CT image; 512x512 px

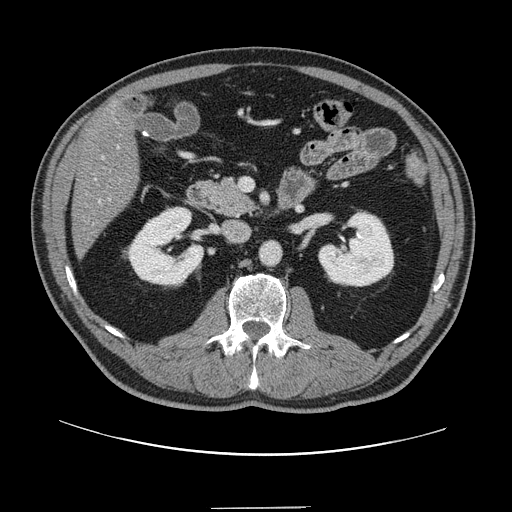

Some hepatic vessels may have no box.
The hepatic vessel lies within [99, 201, 100, 202].